MRI slice. Slice 7 of 31. Image width 34 mm.

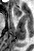
anterior_hippocampus:
  - <box>13,7,21,17</box>